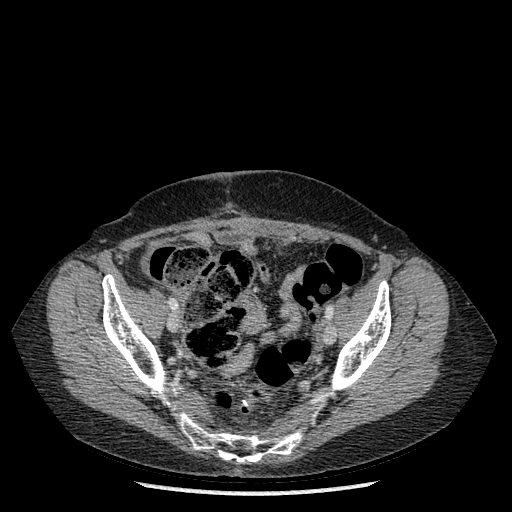 CT scan slice
3 bone regions are bounded by [x1=102, y1=274, x2=179, y2=410], [x1=174, y1=411, x2=301, y2=463], [x1=330, y1=280, x2=390, y2=395].